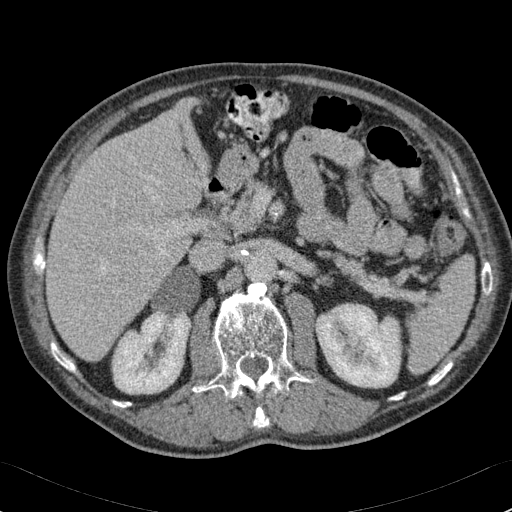

Abdomen, CT image, Image size 512x512

2 kidney regions appear at box(112, 312, 190, 393); box(316, 304, 400, 387). 2 liver regions are located at box(45, 101, 198, 358); box(195, 142, 206, 175).